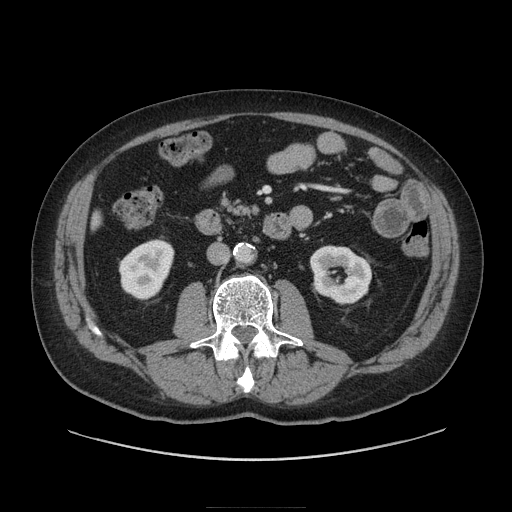

512x512 px. CT slice. The pancreas appears at bbox=[218, 196, 260, 217].